Computed tomography | Slice index 637 | Abdomen
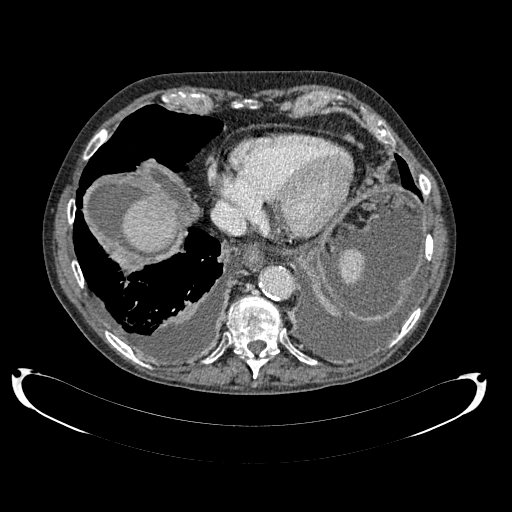
The liver lesion lies within region(144, 210, 164, 220). The liver is located at region(124, 195, 176, 251).